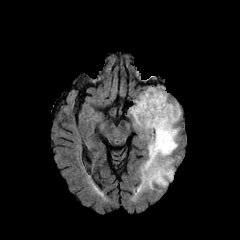
FLAIR MR image.
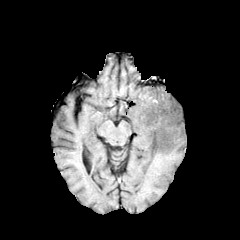
T1-weighted MR image of the same slice.
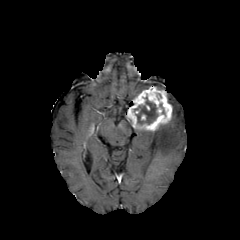
Same slice, post-contrast T1-weighted MR image.
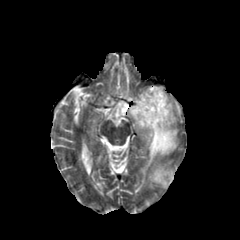
T2-weighted MR image.
240x240 px
Non-enhancing tumor core: bounding box l=136, t=97, r=156, b=123.
Enhancing tumor: bounding box l=127, t=86, r=174, b=132.
Edema: bounding box l=141, t=101, r=181, b=185.